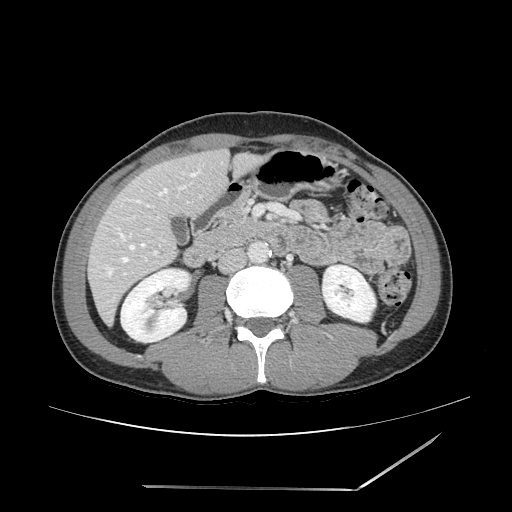

512x512 px, CT
Pancreas: (x1=196, y1=211, x2=253, y2=247).